FLAIR magnetic resonance.
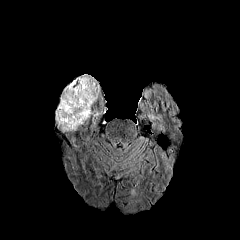
T1-weighted magnetic resonance.
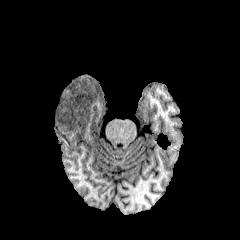
Post-contrast T1-weighted MR image.
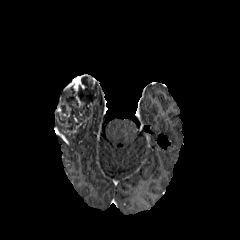
T2-weighted MR image.
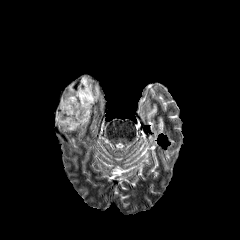
Brain
Findings:
• enhancing tumor: 63, 74, 89, 91; 64, 122, 81, 134
• non-enhancing tumor core: 55, 76, 101, 131